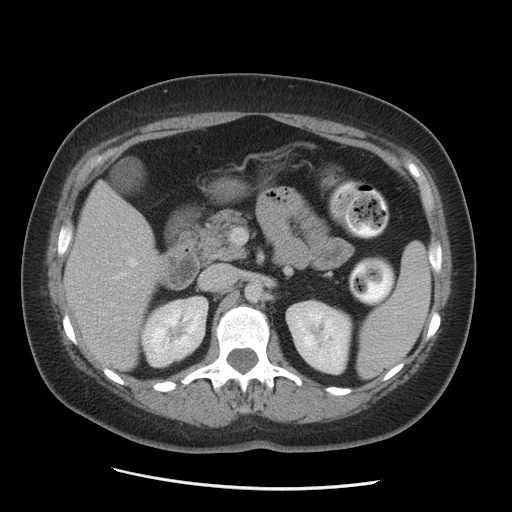

512x512, Computed tomography

Liver at rect(64, 182, 165, 370).
Kidney at rect(288, 305, 349, 370); rect(146, 303, 204, 361).